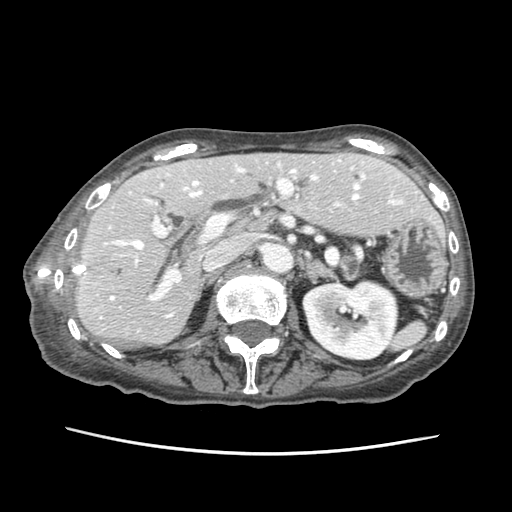

CT image. Pancreas: rect(341, 254, 359, 278).